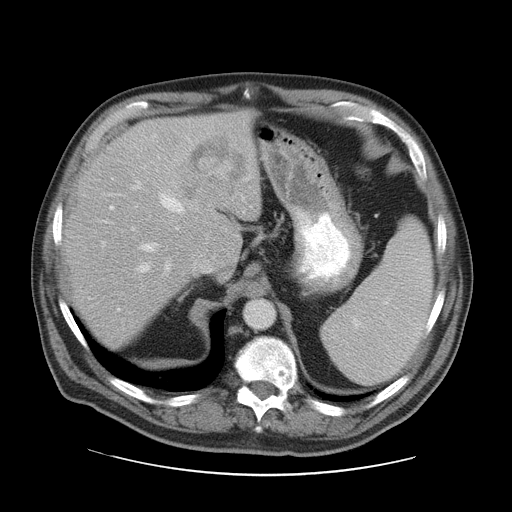 CT slice

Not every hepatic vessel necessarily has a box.
9 hepatic vessel regions are bounded by bbox(133, 181, 139, 188); bbox(161, 194, 182, 212); bbox(103, 242, 104, 244); bbox(110, 206, 113, 209); bbox(139, 263, 148, 271); bbox(176, 227, 178, 229); bbox(132, 227, 134, 229); bbox(143, 243, 156, 250); bbox(165, 265, 169, 268). The liver tumor is bounded by bbox(177, 135, 247, 202).